CT slice, Image width 382 mm
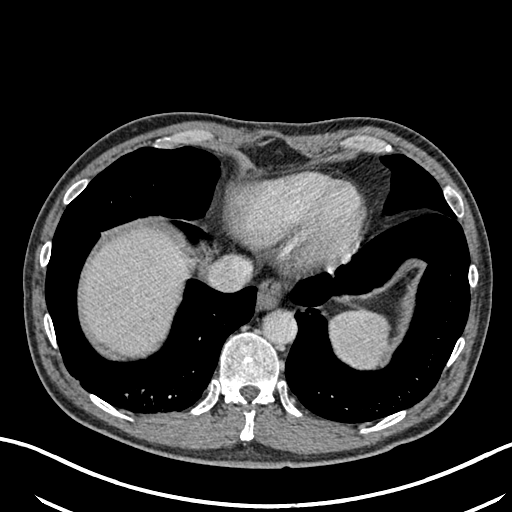 Liver: bounding box <bbox>80, 228, 184, 352</bbox>.